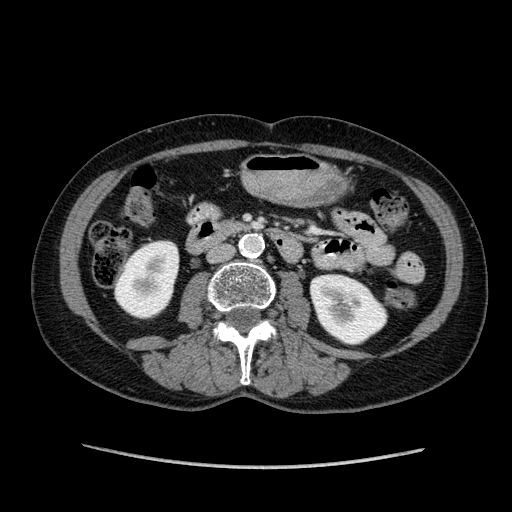
CT slice, Abdomen

Kidney: bounding box [x1=115, y1=242, x2=178, y2=316], [x1=311, y1=275, x2=385, y2=343].